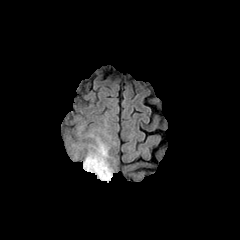
FLAIR MR image.
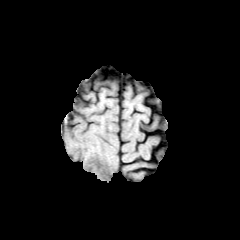
T1-weighted MR image.
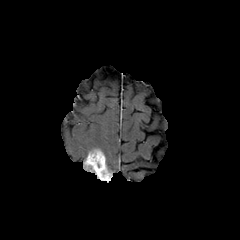
Post-contrast T1-weighted MR image.
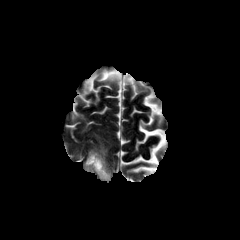
T2-weighted MR.
Head.
<segmentation>
  <edema>71, 143, 83, 159; 77, 124, 84, 135; 84, 124, 116, 172</edema>
  <enhancing_tumor>84, 148, 112, 181</enhancing_tumor>
</segmentation>